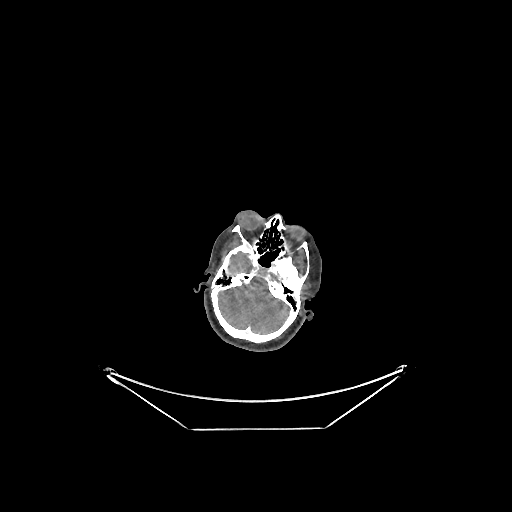

Brain, CT slice
brain:
  - <box>228,251,253,273</box>
  - <box>218,276,290,334</box>